240x240 px | Head | Slice 57/155
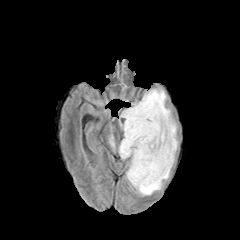
FLAIR MR image.
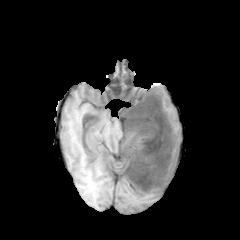
Same slice, T1-weighted MR.
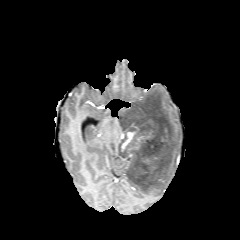
Post-contrast T1-weighted MR of the same slice.
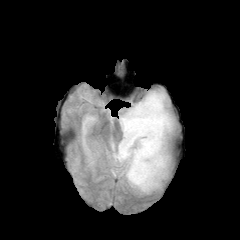
T2-weighted MR image.
<segmentation>
  <non-enhancing_tumor_core>[119,94,171,193]</non-enhancing_tumor_core>
  <edema>[118,111,123,131], [132,140,141,149], [124,88,177,196], [112,142,119,155], [121,158,131,173]</edema>
  <enhancing_tumor>[121,132,135,149]</enhancing_tumor>
</segmentation>